Slice 101/155, Head
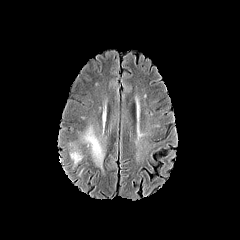
FLAIR MRI.
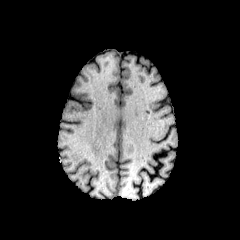
T1-weighted MRI of the same slice.
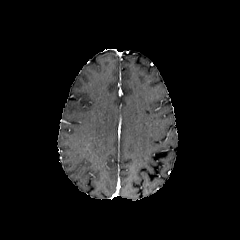
Same slice, post-contrast T1-weighted MRI.
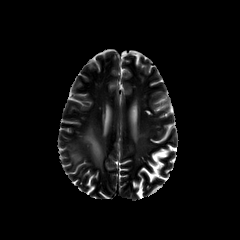
Same slice, T2-weighted MR image.
edema:
  - left=70, top=144, right=82, bottom=168
  - left=82, top=127, right=103, bottom=168